Slice index 107. 240x240 px.
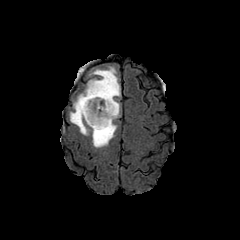
FLAIR MR.
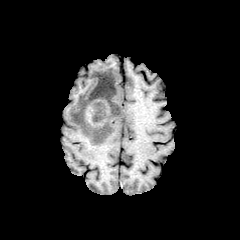
Same slice, T1-weighted MRI.
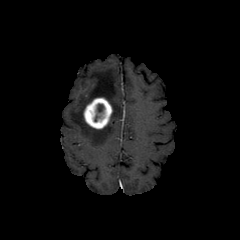
Post-contrast T1-weighted MR image of the same slice.
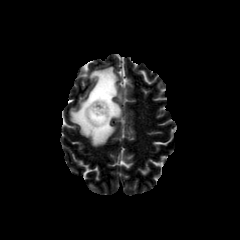
T2-weighted MR.
Edema: box=[69, 66, 121, 147].
Enhancing tumor: box=[83, 97, 113, 129].